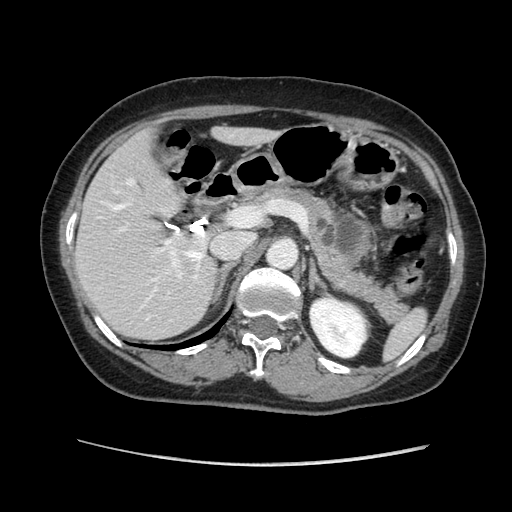

CT slice. Abdomen.
Pancreatic tumor — l=315, t=213, r=362, b=259.
Pancreas — l=243, t=183, r=410, b=324.